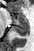
34x51 px. Medial temporal lobe. Magnetic resonance.

Annotated regions:
• posterior hippocampus: box(13, 25, 29, 35)
• anterior hippocampus: box(12, 14, 13, 15); box(12, 14, 29, 24)